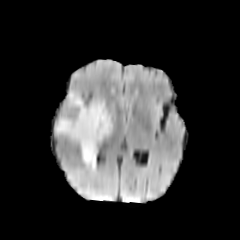
FLAIR MR.
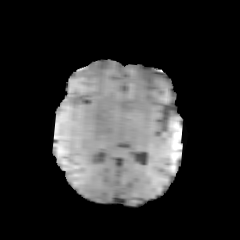
T1-weighted magnetic resonance of the same slice.
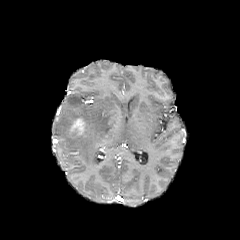
Post-contrast T1-weighted magnetic resonance.
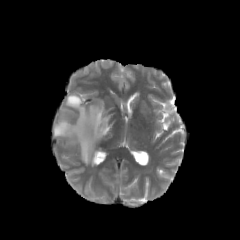
T2-weighted magnetic resonance of the same slice.
Head
Enhancing tumor at box=[68, 117, 85, 135].
Edema at box=[55, 92, 114, 168].